Field of view 468 mm wide, 2.50 mm slice spacing; Computed tomography; Image size 512x512
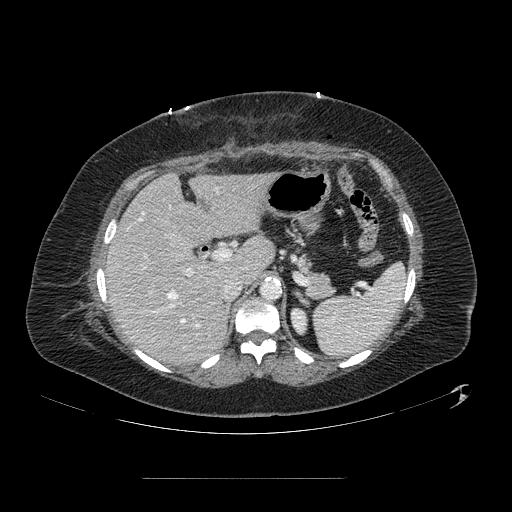

{"pancreas": ["(left=298, top=252, right=333, bottom=298)"]}